MR | Medial temporal lobe | Field of view 39 mm wide, 1.00 mm slice spacing | 39x41 | Slice index 23
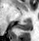

Posterior hippocampus: [x1=17, y1=19, x2=31, y2=30].